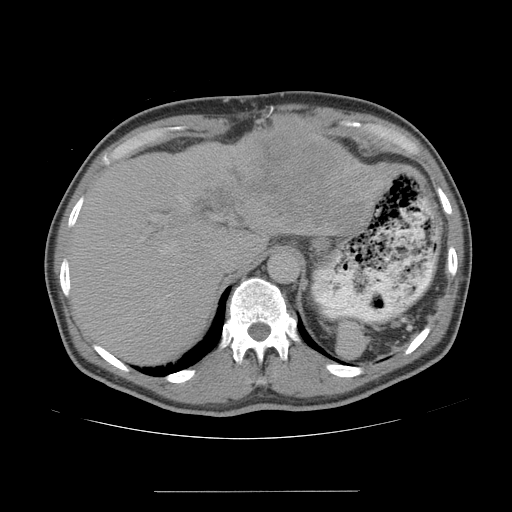 512x512 px, Abdomen, CT
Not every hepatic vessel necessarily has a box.
13 hepatic vessel regions are located at bbox(137, 237, 143, 241); bbox(227, 217, 235, 224); bbox(211, 215, 220, 219); bbox(160, 245, 171, 253); bbox(177, 249, 179, 252); bbox(198, 267, 200, 274); bbox(176, 196, 187, 205); bbox(181, 208, 184, 210); bbox(184, 254, 189, 256); bbox(149, 226, 152, 230); bbox(168, 293, 172, 295); bbox(246, 220, 248, 223); bbox(151, 215, 157, 221). The liver tumor is at bbox(204, 116, 373, 233).